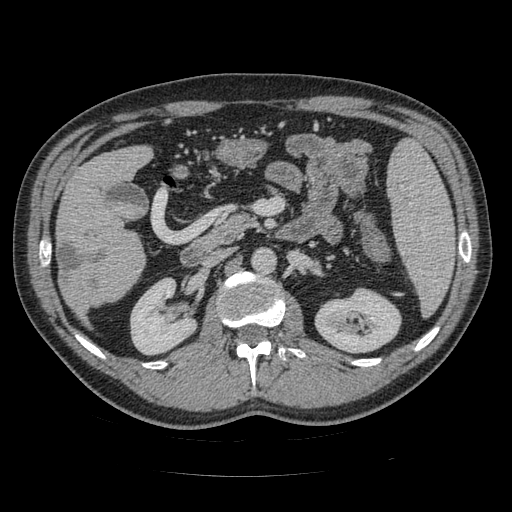 Abdomen; CT scan slice
pancreas: box(211, 214, 255, 239)